Image width 240 mm, Slice index 103, Head
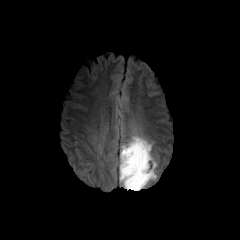
FLAIR MR image.
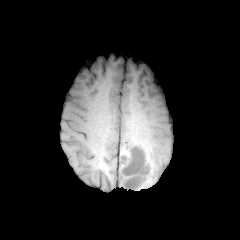
T1-weighted MR image.
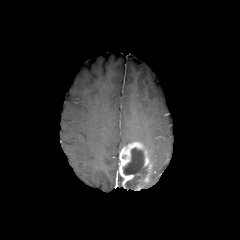
Post-contrast T1-weighted magnetic resonance of the same slice.
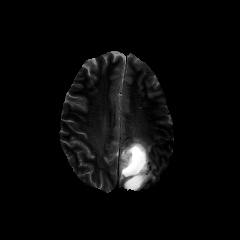
Same slice, T2-weighted magnetic resonance.
non-enhancing tumor core: (left=123, top=148, right=147, bottom=189) | enhancing tumor: (left=119, top=142, right=151, bottom=188) | edema: (left=120, top=131, right=157, bottom=180)